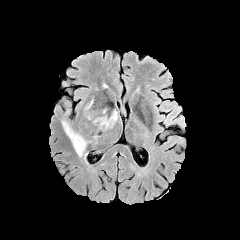
FLAIR MRI.
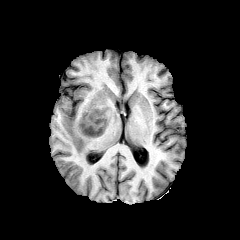
T1-weighted magnetic resonance.
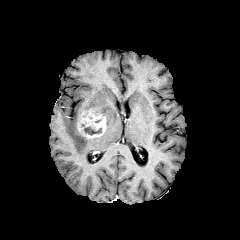
Post-contrast T1-weighted MRI of the same slice.
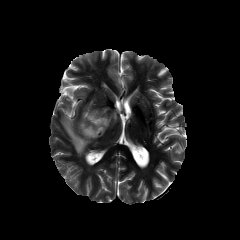
T2-weighted MR of the same slice.
Image size 240x240.
enhancing tumor: bbox=[78, 109, 106, 138] | non-enhancing tumor core: bbox=[84, 127, 102, 135] | edema: bbox=[61, 117, 91, 157]; bbox=[106, 109, 119, 128]